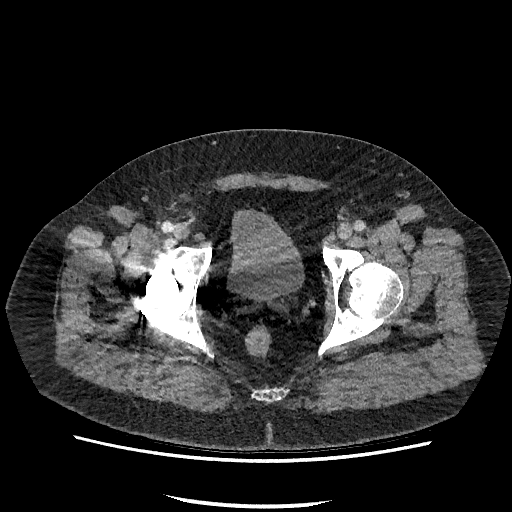

Pelvis; Computed tomography

Urinary bladder — 229 209 304 304.